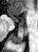

38x52; MR image
Anterior hippocampus: bounding box 9 14 11 15, 21 19 23 22, 12 16 17 21, 25 15 25 20.
Posterior hippocampus: bounding box 11 23 23 44.